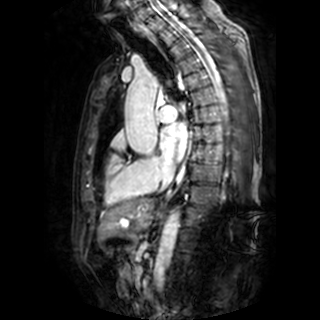
MRI. Heart. The left atrium appears at region(160, 122, 186, 162).